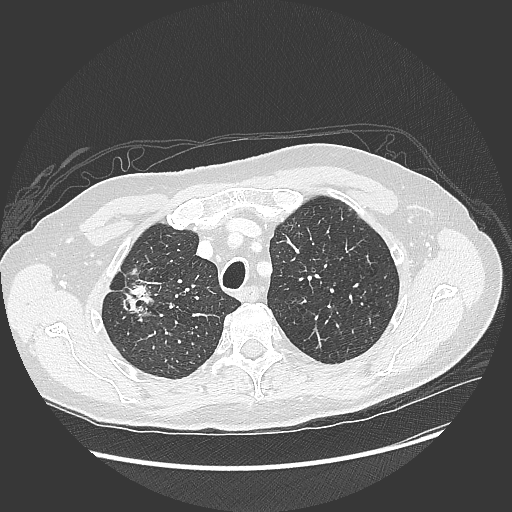

Chest | Computed tomography
• lung tumor: x1=123 y1=264 x2=156 y2=321